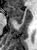 MR image
Anterior hippocampus — bbox(6, 5, 23, 20).
Posterior hippocampus — bbox(16, 21, 21, 23).